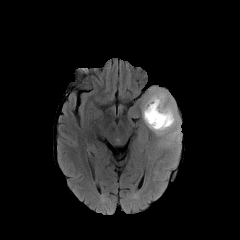
FLAIR MRI.
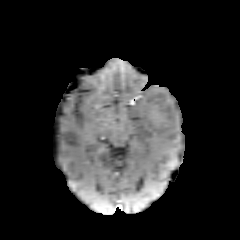
Same slice, T1-weighted MRI.
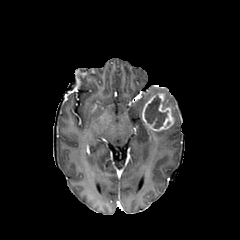
Post-contrast T1-weighted magnetic resonance of the same slice.
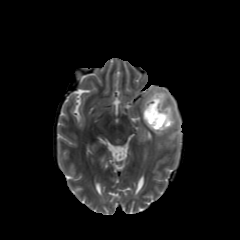
Same slice, T2-weighted MR image.
Head
Enhancing tumor at box(142, 93, 174, 131).
Non-enhancing tumor core at box(145, 96, 167, 128); box(162, 96, 170, 108).
Edema at box(140, 86, 182, 158).